FLAIR MR image.
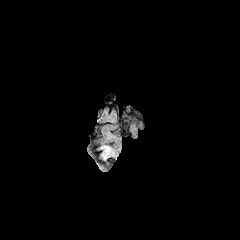
T1-weighted MR image.
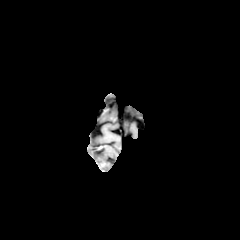
Post-contrast T1-weighted MRI.
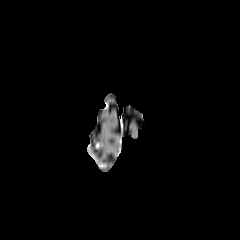
T2-weighted magnetic resonance.
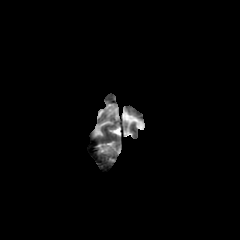
240x240 px
edema: l=100, t=145, r=113, b=160